FLAIR magnetic resonance.
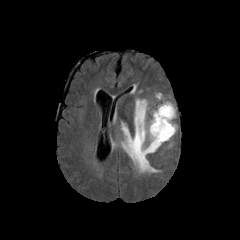
T1-weighted MRI.
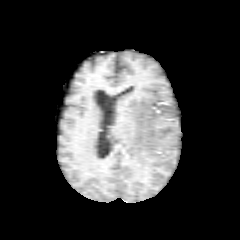
Post-contrast T1-weighted MR.
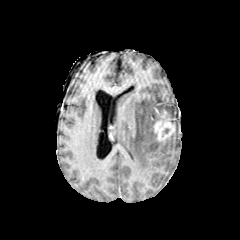
T2-weighted magnetic resonance.
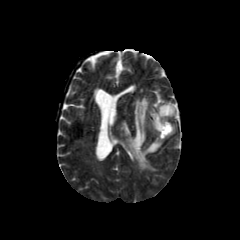
Brain
Enhancing tumor: bounding box 153,114,175,140.
Edema: bounding box 121,99,176,172.